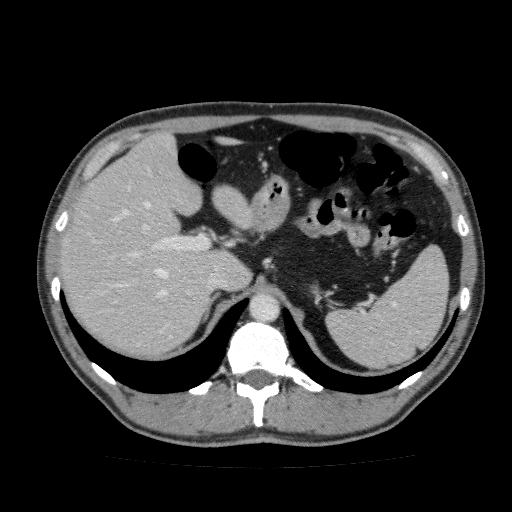
CT slice | 512x512 px

liver:
  - region(211, 184, 251, 228)
  - region(59, 132, 252, 356)
  - region(213, 136, 242, 144)